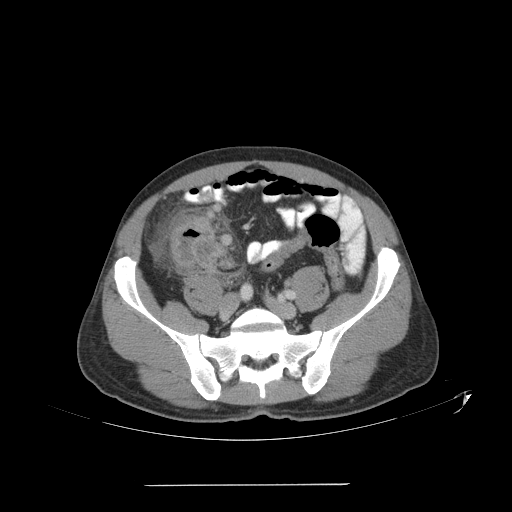
Computed tomography
colon_tumor:
  - 170, 216, 224, 271